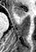

MR. Medial temporal lobe. <segmentation>
  <anterior_hippocampus>12 6 24 15</anterior_hippocampus>
</segmentation>